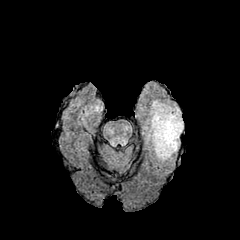
FLAIR MR image.
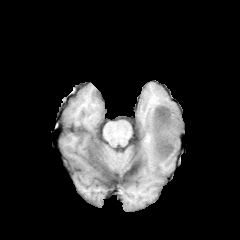
T1-weighted magnetic resonance.
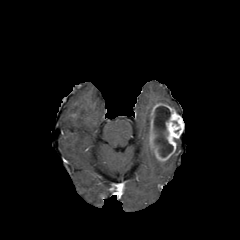
Post-contrast T1-weighted MR image.
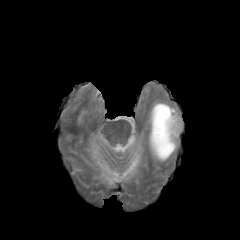
T2-weighted MR image of the same slice.
240x240 px. Head.
<segmentation>
  <enhancing_tumor>x1=149 y1=103 x2=184 y2=162</enhancing_tumor>
  <edema>x1=149 y1=99 x2=167 y2=114, x1=144 y1=127 x2=149 y2=149</edema>
  <non-enhancing_tumor_core>x1=154 y1=106 x2=172 y2=156</non-enhancing_tumor_core>
</segmentation>